240x240 px | Head
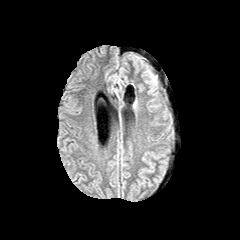
FLAIR magnetic resonance.
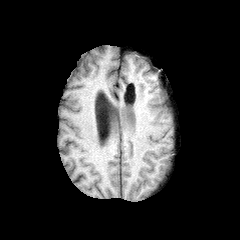
T1-weighted magnetic resonance.
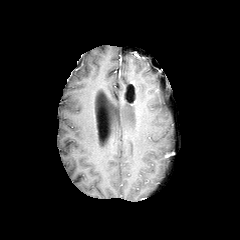
Same slice, post-contrast T1-weighted MR image.
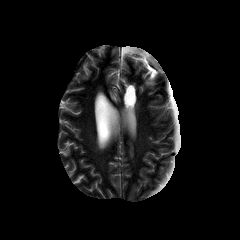
T2-weighted MRI.
Edema: 146, 78, 155, 93.